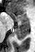

Medial temporal lobe, Magnetic resonance
anterior hippocampus: rect(6, 11, 29, 23) | posterior hippocampus: rect(14, 24, 29, 40)